Head. 240x240 px. Field of view 240 mm wide, 1.00 mm slice spacing.
FLAIR MR image.
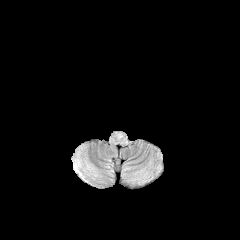
T1-weighted MR.
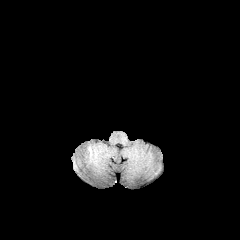
Post-contrast T1-weighted magnetic resonance.
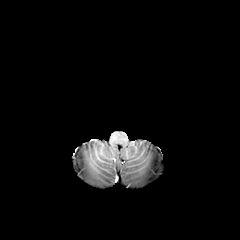
T2-weighted MR image.
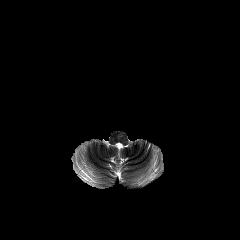
2 edema regions appear at <box>77,158,96,181</box>, <box>138,175,148,183</box>.